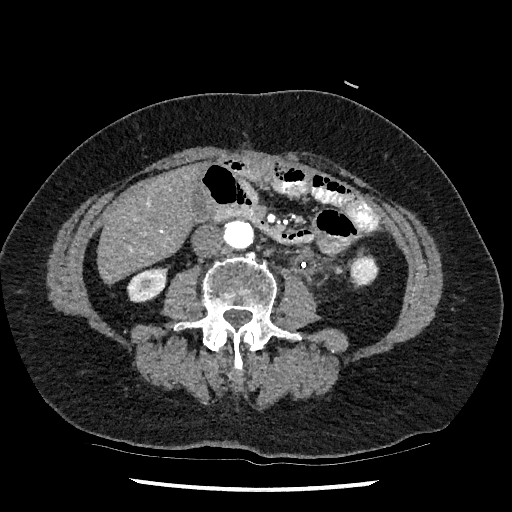

CT scan slice. The liver is at (x1=98, y1=164, x2=201, y2=282). 2 kidney regions are located at (x1=351, y1=257, x2=377, y2=284), (x1=128, y1=269, x2=165, y2=301).